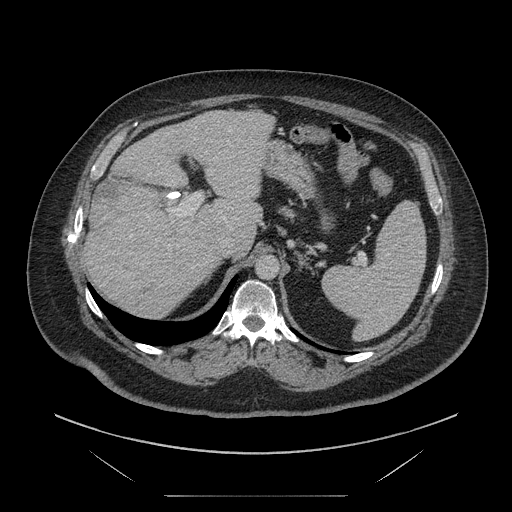
CT image. Image size 512x512.
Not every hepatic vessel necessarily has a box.
hepatic_vessel:
  - [x1=208, y1=158, x2=219, y2=165]
  - [x1=167, y1=193, x2=202, y2=221]
liver_tumor:
  - [x1=92, y1=182, x2=173, y2=218]